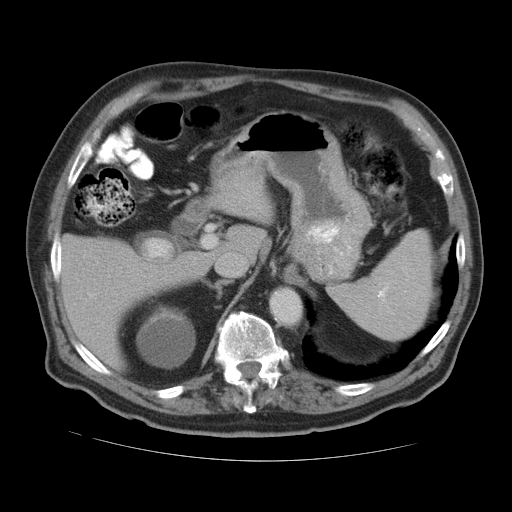 512x512. CT slice. Abdomen. <segmentation>
  <spleen>bbox(331, 229, 433, 340)</spleen>
</segmentation>